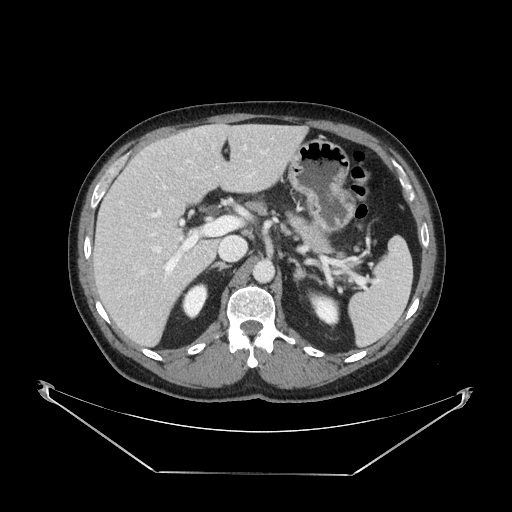

Abdomen | Computed tomography
- pancreas: <box>284,208,337,255</box>